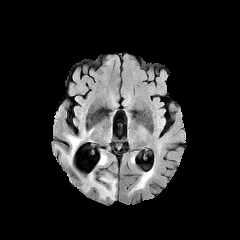
FLAIR MR.
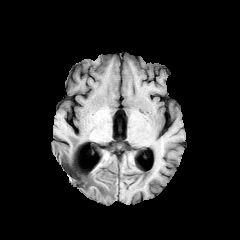
T1-weighted MR image of the same slice.
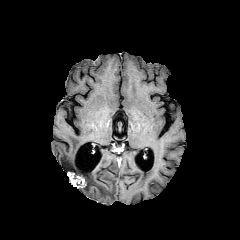
Post-contrast T1-weighted MR.
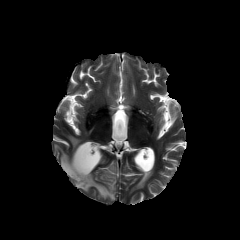
T2-weighted MR of the same slice.
non-enhancing_tumor_core:
  - (x1=80, y1=176, x2=91, y2=188)
  - (x1=70, y1=168, x2=81, y2=177)
edema:
  - (x1=63, y1=136, x2=83, y2=168)
  - (x1=138, y1=168, x2=153, y2=185)
  - (x1=77, y1=170, x2=116, y2=199)
  - (x1=99, y1=150, x2=107, y2=165)